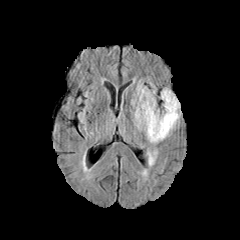
FLAIR magnetic resonance.
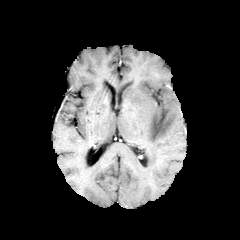
Same slice, T1-weighted MRI.
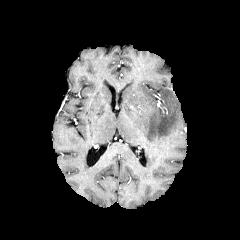
Same slice, post-contrast T1-weighted MR.
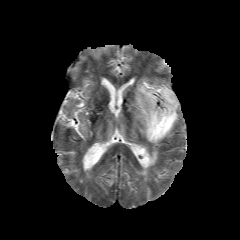
T2-weighted MR.
Brain
<segmentation>
  <edema>[135, 82, 180, 142]</edema>
</segmentation>